240x240 px. Slice 106/155.
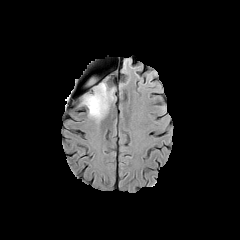
FLAIR magnetic resonance.
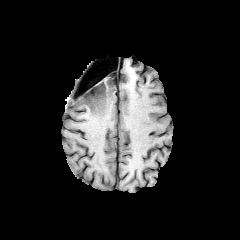
T1-weighted magnetic resonance.
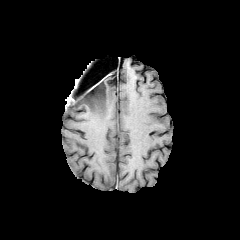
Post-contrast T1-weighted MRI of the same slice.
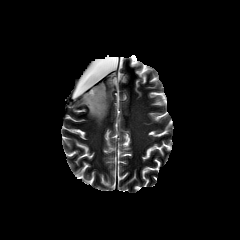
T2-weighted MR.
The edema appears at left=82, top=82, right=113, bottom=123. The non-enhancing tumor core is bounded by left=84, top=84, right=103, bottom=99.